CT scan slice

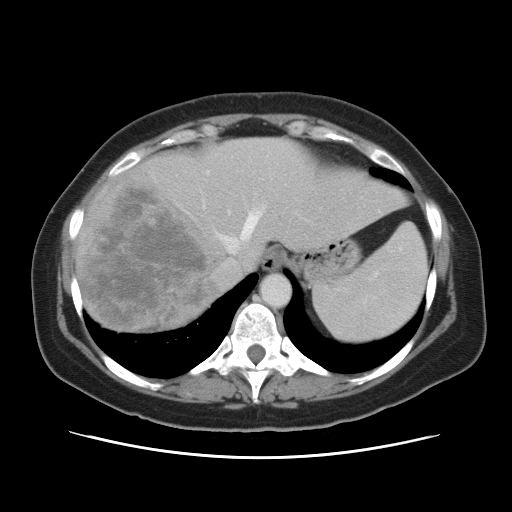 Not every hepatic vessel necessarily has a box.
<segmentation>
  <hepatic_vessel>(left=378, top=210, right=379, bottom=211), (left=207, top=171, right=209, bottom=173), (left=248, top=251, right=255, bottom=256), (left=228, top=211, right=229, bottom=212), (left=213, top=210, right=259, bottom=288)</hepatic_vessel>
  <liver_tumor>(left=82, top=180, right=218, bottom=330)</liver_tumor>
</segmentation>